FLAIR MR.
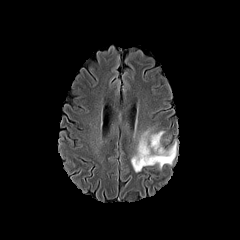
T1-weighted MRI.
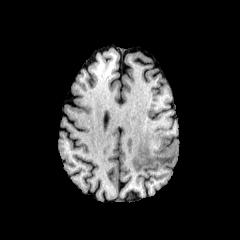
Post-contrast T1-weighted MRI.
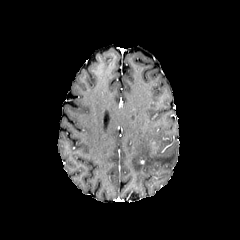
T2-weighted MR image.
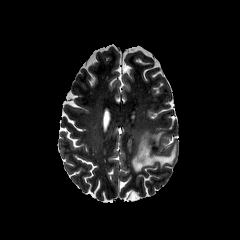
Edema = [x1=131, y1=128, x2=176, y2=172].